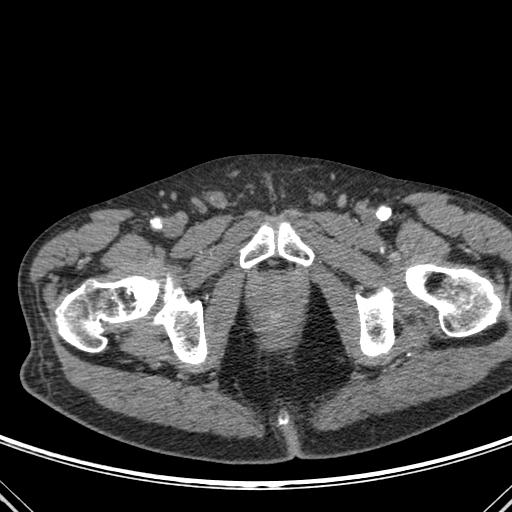

CT.

Bone: bounding box x1=239 y1=222 x2=314 y2=268, x1=279 y1=418 x2=287 y2=424, x1=355 y1=286 x2=394 y2=356, x1=405 y1=264 x2=504 y2=336, x1=55 y1=274 x2=207 y2=364.